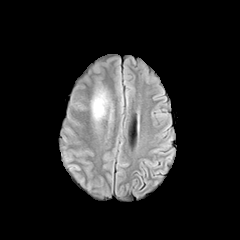
FLAIR MR.
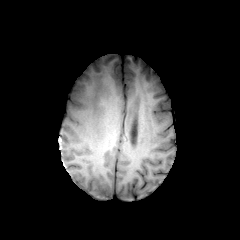
T1-weighted magnetic resonance of the same slice.
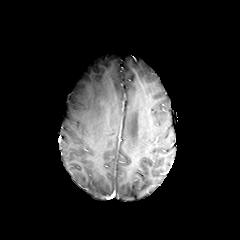
Same slice, post-contrast T1-weighted MR image.
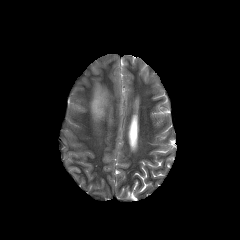
T2-weighted MRI.
Annotated regions:
- edema: 92, 91, 105, 119